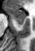
MRI slice; Medial temporal lobe; 35x51
Anterior hippocampus: bbox=[7, 7, 25, 19].
Posterior hippocampus: bbox=[15, 20, 24, 26].